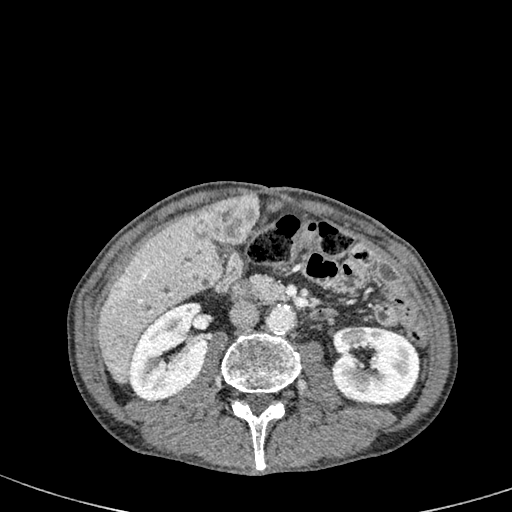 CT. Liver.

2 kidney regions are located at 129, 303, 209, 399; 333, 327, 418, 403. The liver is located at 97, 205, 223, 384. 2 liver lesion regions are bounded by 195, 194, 259, 243; 266, 201, 280, 211.